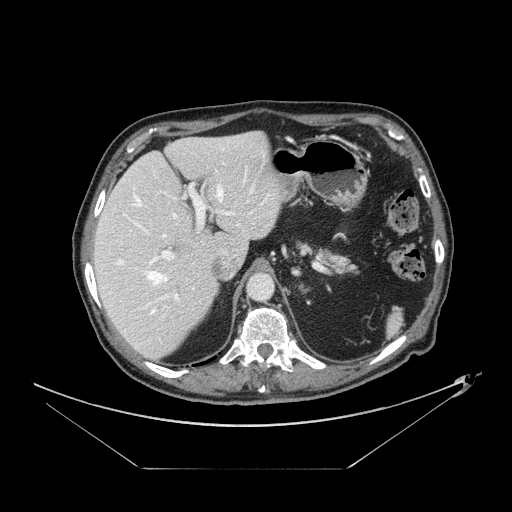
Abdomen | Computed tomography | Image size 512x512
Pancreas = {"x1": 315, "y1": 249, "x2": 355, "y2": 273}.